CT. Image size 512x512.

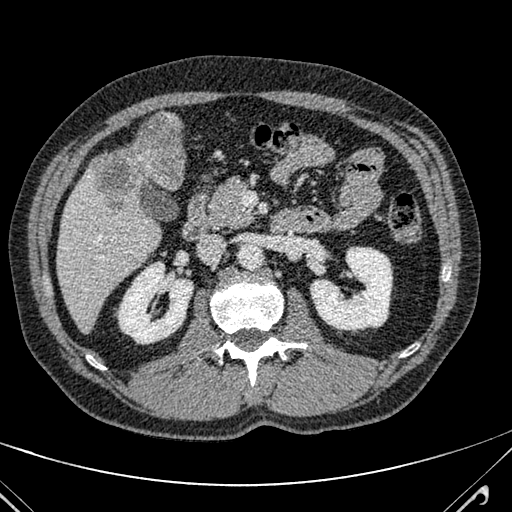 Focal liver lesion: bounding box bbox(94, 113, 183, 208).
Liver: bounding box bbox(58, 158, 159, 330).